MR image
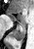

Posterior hippocampus at (x1=10, y1=23, x2=26, y2=41).
Anterior hippocampus at (x1=22, y1=15, x2=23, y2=20), (x1=8, y1=11, x2=16, y2=19).